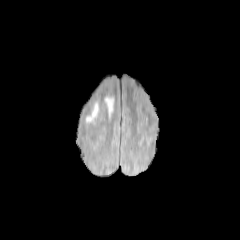
FLAIR magnetic resonance.
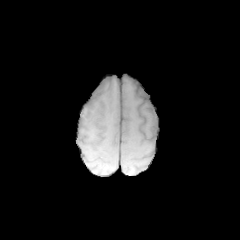
Same slice, T1-weighted MRI.
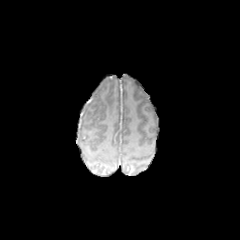
Post-contrast T1-weighted magnetic resonance.
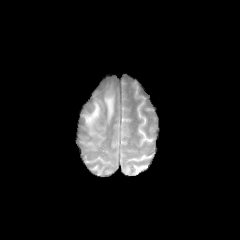
T2-weighted MRI.
Brain | Image size 240x240
- edema: 86 103 99 127, 104 95 114 120